Image size 240x240 | Field of view 240x240 mm
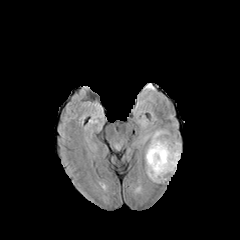
FLAIR MR.
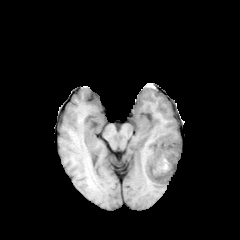
T1-weighted MRI.
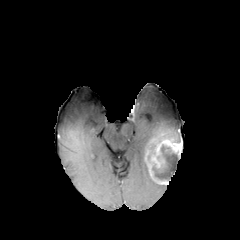
Same slice, post-contrast T1-weighted magnetic resonance.
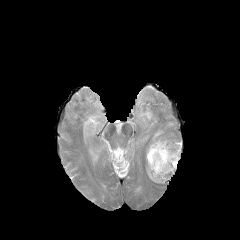
T2-weighted magnetic resonance.
The enhancing tumor lies within <box>156,139,182,155</box>. 2 edema regions are bounded by <box>138,128,170,180</box>, <box>141,118,153,128</box>. The non-enhancing tumor core lies within <box>146,140,180,185</box>.